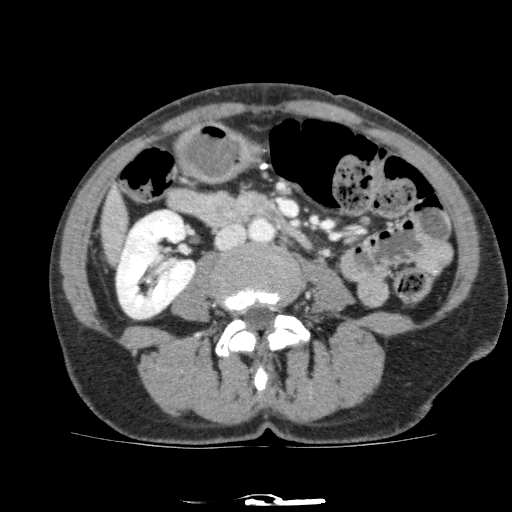 CT scan slice, 512x512 px
kidney: [117, 210, 194, 318] | liver: [100, 181, 130, 266]